Abdomen, 512x512, Computed tomography 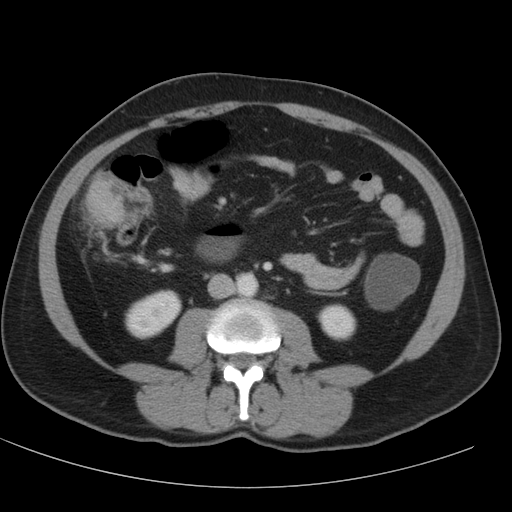 Kidney: bounding box [319,305,354,338], [126,291,180,338].